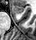 MRI slice, Hippocampus
anterior_hippocampus:
  - x1=13, y1=6, x2=24, y2=13